Slice index 33, Field of view 410x410 mm, CT 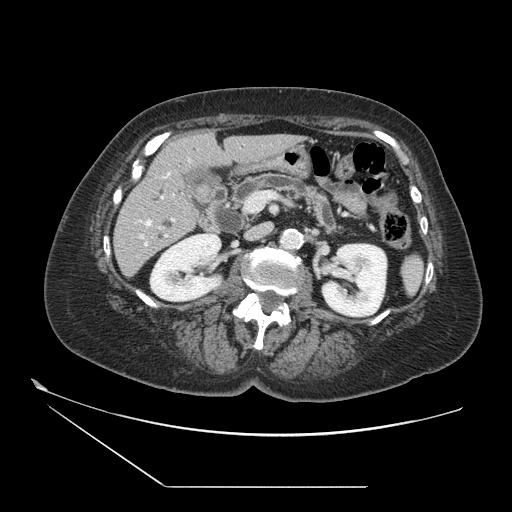 Pancreas at box=[233, 174, 337, 230].